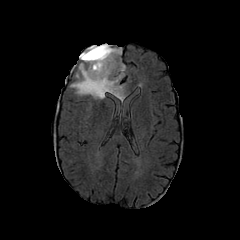
FLAIR magnetic resonance.
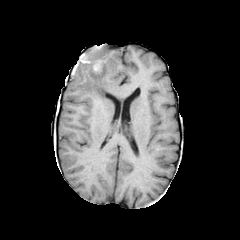
T1-weighted magnetic resonance of the same slice.
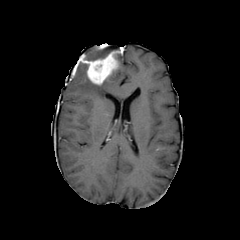
Post-contrast T1-weighted MR.
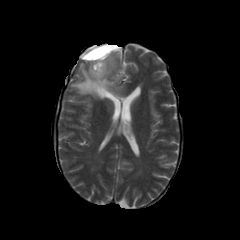
Same slice, T2-weighted MR image.
The enhancing tumor is located at (79,47,123,85). The edema is located at (70,60,127,105). 2 non-enhancing tumor core regions are located at (84,45,118,60), (87,79,105,93).